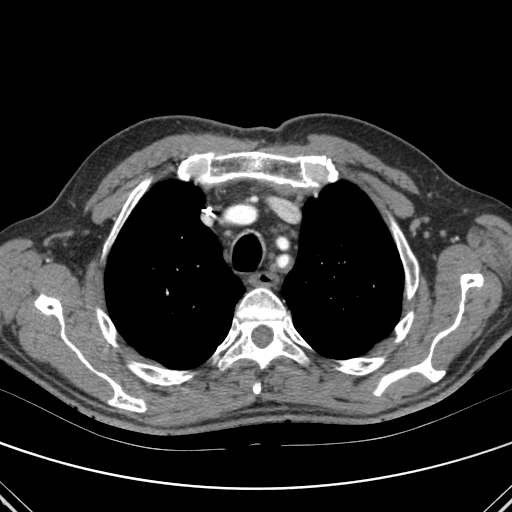

CT image.
bone: (213, 288, 310, 369), (103, 178, 151, 255), (391, 219, 418, 299), (35, 294, 146, 412), (96, 308, 117, 346), (128, 362, 192, 385), (178, 151, 337, 187), (373, 273, 483, 395), (395, 312, 413, 342), (336, 357, 384, 375), (253, 383, 260, 393) | lung: (281, 180, 403, 359), (105, 180, 245, 369)